Slice index 34; CT
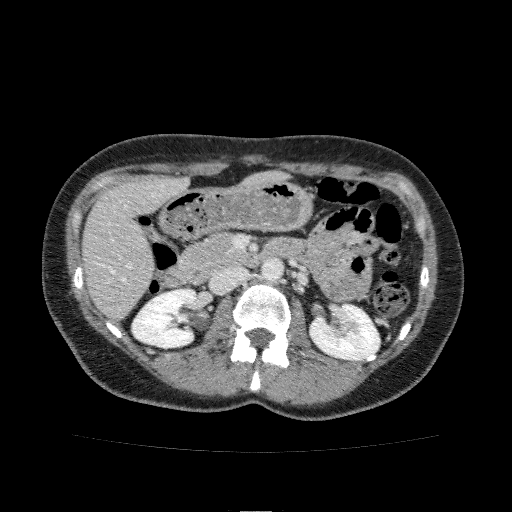 2 kidney regions are located at region(310, 304, 379, 360); region(132, 289, 196, 347). 2 liver regions are bounded by region(241, 171, 290, 187); region(82, 177, 189, 319).